Field of view 240x240 mm
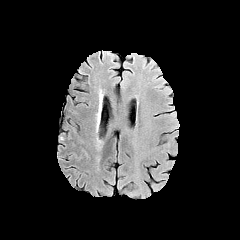
FLAIR MR.
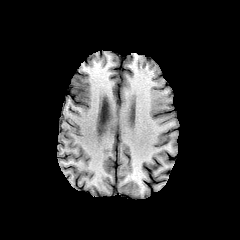
T1-weighted magnetic resonance.
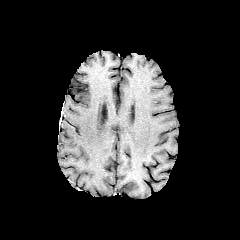
Post-contrast T1-weighted MR.
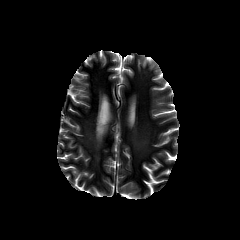
T2-weighted MRI.
Edema: bounding box <box>97,107,101,126</box>.